CT scan slice. Liver. Slice 74/129.

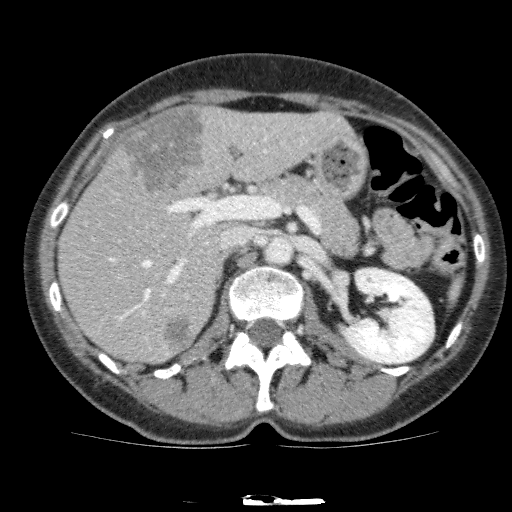
Findings:
* liver: [58, 106, 355, 362]
* kidney: [343, 268, 433, 363]
* liver lesion: [162, 312, 192, 354], [119, 106, 207, 193]